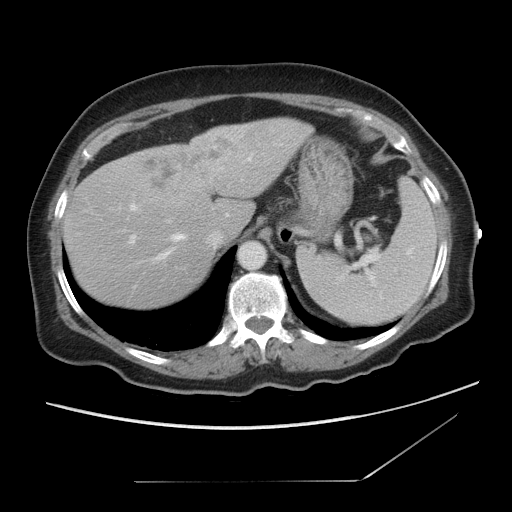
Liver. CT. Image size 512x512.
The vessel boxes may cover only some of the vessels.
<segmentation>
  <liver_tumor>rect(142, 142, 227, 189)</liver_tumor>
  <hepatic_vessel>rect(173, 235, 185, 241); rect(157, 252, 169, 260); rect(132, 206, 134, 209); rect(132, 238, 132, 241)</hepatic_vessel>
</segmentation>